Image width 409 mm | Slice 18/55 | CT scan slice 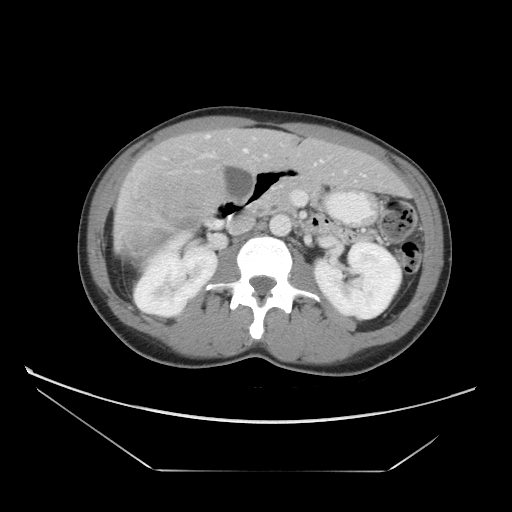 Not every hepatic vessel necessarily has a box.
Liver tumor at (124,177,211,238).
Hepatic vessel at (242,148,248,152), (200,153,215,157).